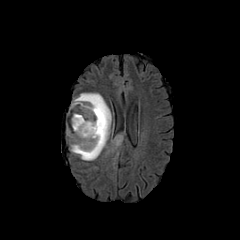
FLAIR MR image.
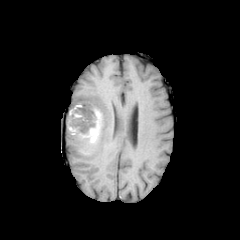
T1-weighted MR of the same slice.
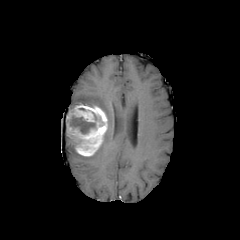
Post-contrast T1-weighted MR image of the same slice.
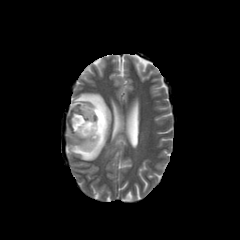
Same slice, T2-weighted magnetic resonance.
Image size 240x240
{"non-enhancing_tumor_core": ["(x1=70, y1=115, x2=95, y2=133)", "(x1=94, y1=114, x2=103, y2=126)"], "enhancing_tumor": ["(x1=66, y1=104, x2=108, y2=156)"], "edema": ["(x1=70, y1=93, x2=111, y2=160)"]}